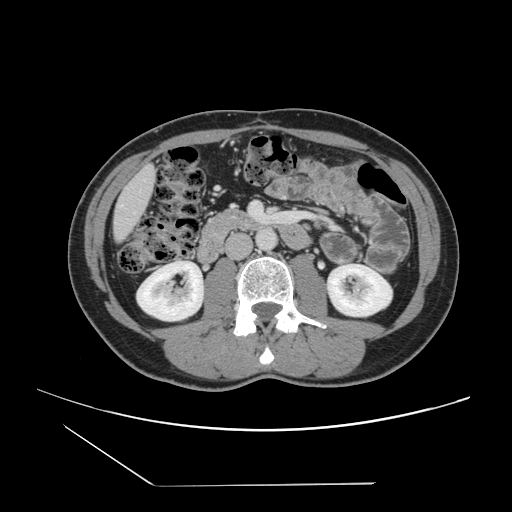
CT slice. Abdomen.

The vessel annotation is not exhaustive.
The hepatic vessel is at [119, 205, 121, 206].